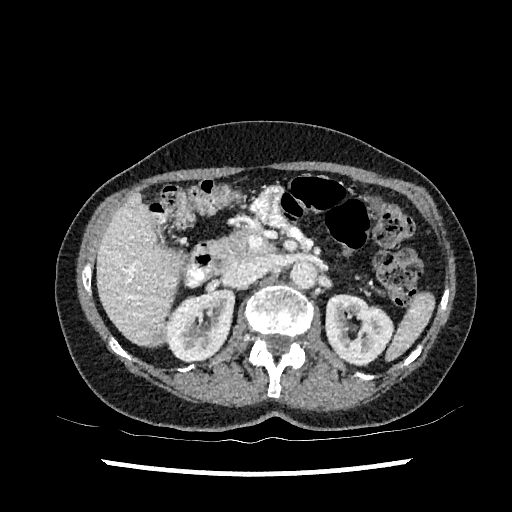

CT image | 512x512 px
kidney: x1=326 y1=295 x2=392 y2=364, x1=166 y1=285 x2=234 y2=360 | liver: x1=97 y1=192 x2=179 y2=345 | liver lesion: x1=151 y1=331 x2=160 y2=342